MRI, Cardiac

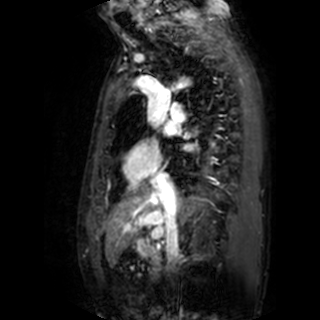
• left atrium: l=164, t=125, r=175, b=134